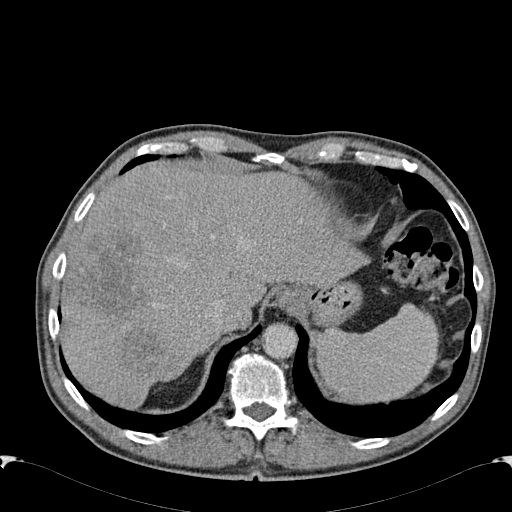
CT image
Liver lesion — x1=64, y1=232, x2=146, y2=320; x1=120, y1=328, x2=163, y2=374.
Liver — x1=60, y1=164, x2=365, y2=405.